CT image | Abdomen
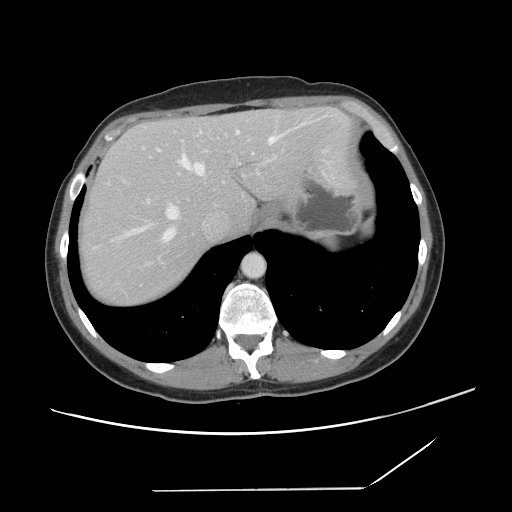

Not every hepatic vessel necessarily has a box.
[15/17] hepatic vessel: 157 149 159 150, 110 240 112 241, 236 130 238 133, 199 130 201 133, 167 205 178 219, 161 228 174 241, 268 135 281 142, 299 122 310 126, 266 160 269 162, 147 199 148 201, 273 157 275 158, 180 155 203 174, 257 172 259 173, 130 229 140 233, 125 233 128 235